Field of view 240x240 mm.
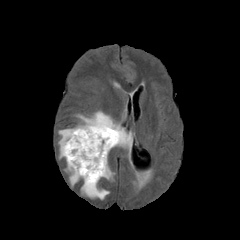
FLAIR magnetic resonance.
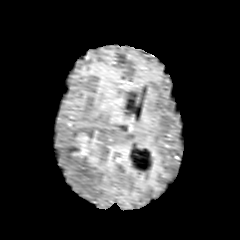
T1-weighted MR of the same slice.
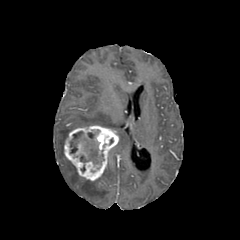
Post-contrast T1-weighted MR of the same slice.
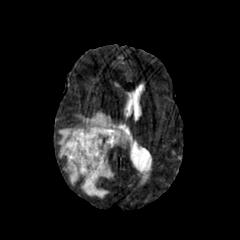
Same slice, T2-weighted MRI.
- edema: box(103, 166, 114, 179); box(65, 161, 78, 185); box(58, 129, 70, 158); box(81, 178, 109, 199); box(76, 111, 132, 147)
- enhancing tumor: box(64, 124, 119, 182)
- non-enhancing tumor core: box(73, 132, 82, 140); box(70, 142, 77, 153)